Brain
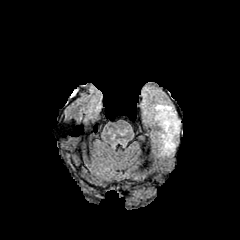
FLAIR MR image.
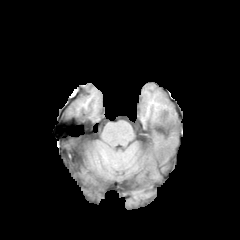
T1-weighted magnetic resonance.
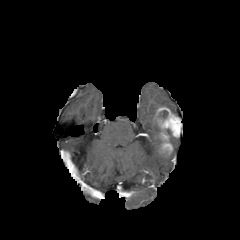
Same slice, post-contrast T1-weighted MRI.
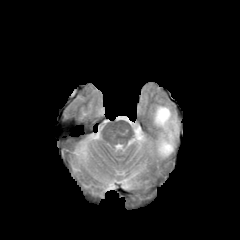
T2-weighted MR image of the same slice.
Edema: bounding box l=151, t=101, r=174, b=118.
Enhancing tumor: bounding box l=153, t=106, r=182, b=157.